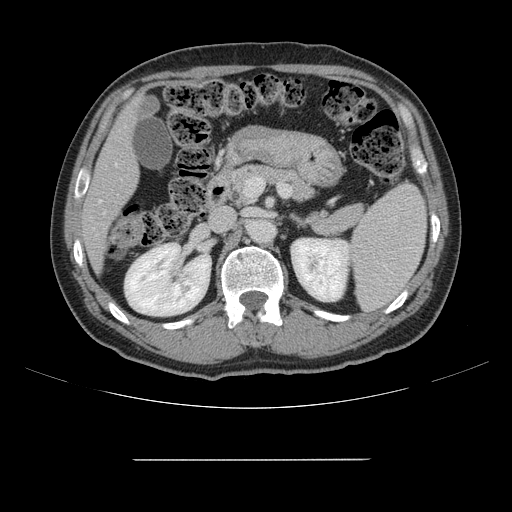 Computed tomography | Abdomen | Image size 512x512
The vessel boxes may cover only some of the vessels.
Hepatic vessel: <box>103,211,105,212</box>, <box>99,200,100,202</box>.